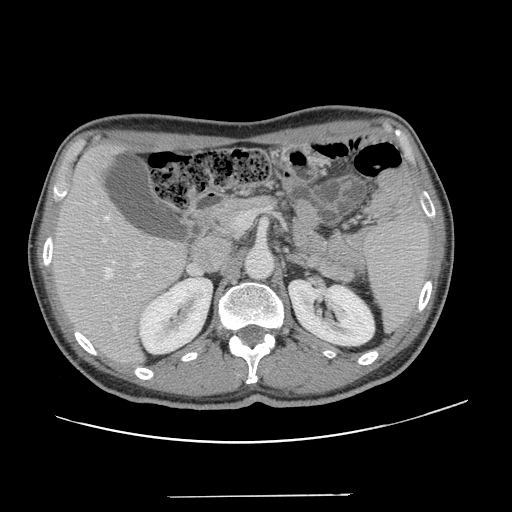

CT slice | 512x512
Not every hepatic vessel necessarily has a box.
Hepatic vessel: bounding box 137,252,139,255; 112,260,114,262; 137,275,139,277; 104,216,108,220; 105,268,112,278; 134,262,140,266; 102,239,105,241; 78,203,79,204.